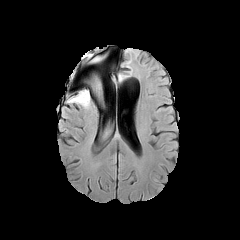
FLAIR MR.
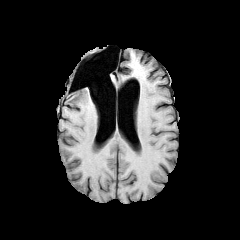
T1-weighted MR.
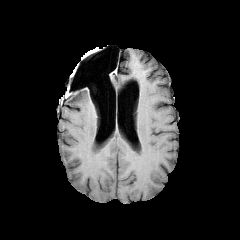
Post-contrast T1-weighted magnetic resonance of the same slice.
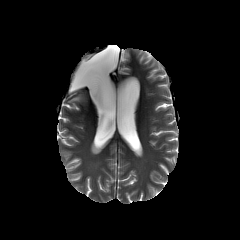
T2-weighted magnetic resonance.
Head
<segmentation>
  <edema>[x1=85, y1=55, x2=101, y2=62], [x1=68, y1=91, x2=90, y2=108], [x1=89, y1=76, x2=100, y2=101]</edema>
</segmentation>